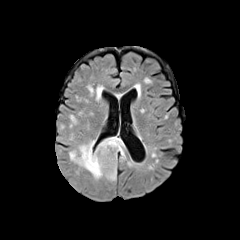
FLAIR MR.
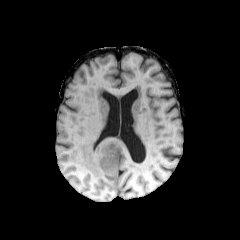
Same slice, T1-weighted MR image.
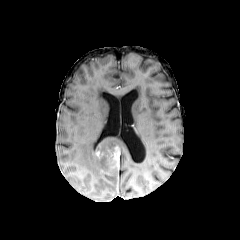
Post-contrast T1-weighted MR image.
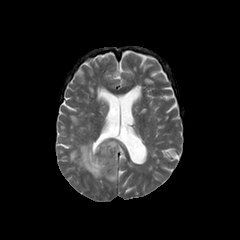
T2-weighted MR.
Edema: box(96, 136, 126, 160); box(69, 138, 116, 181).
Enhancing tumor: box(100, 146, 120, 174).
Non-enhancing tumor core: box(98, 144, 120, 171).